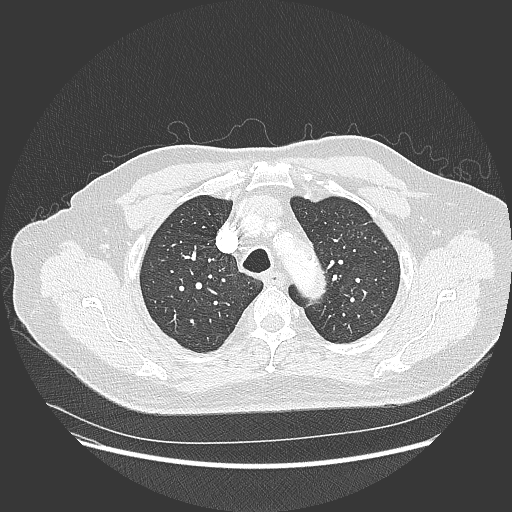

CT image, Lung, 512x512
<segmentation>
  <lung_tumor>(left=380, top=245, right=389, bottom=250), (left=356, top=229, right=365, bottom=237)</lung_tumor>
</segmentation>